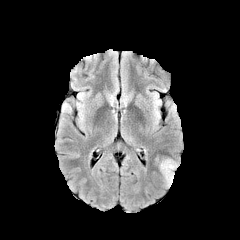
FLAIR MRI.
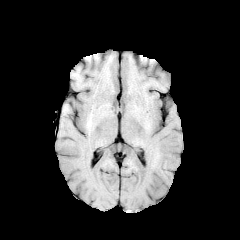
T1-weighted MRI.
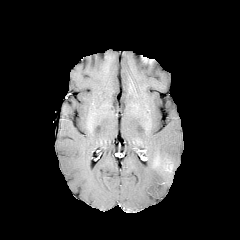
Post-contrast T1-weighted MR image.
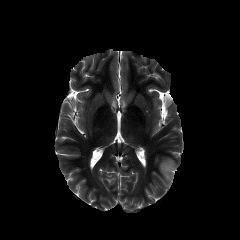
T2-weighted MR image of the same slice.
240x240 px; Head
Edema = 160,158,176,187.